FLAIR MRI.
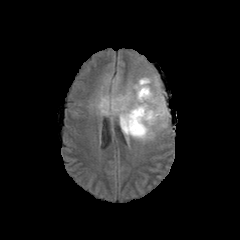
T1-weighted MRI.
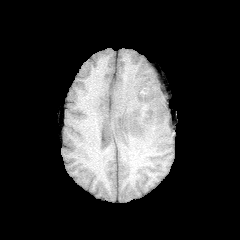
Post-contrast T1-weighted MR image.
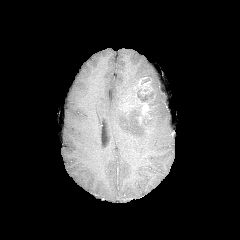
T2-weighted MR.
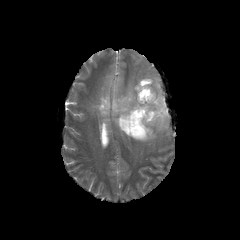
Edema = (left=95, top=80, right=169, bottom=142), (left=126, top=78, right=141, bottom=93).
Non-enhancing tumor core = (left=111, top=94, right=127, bottom=112), (left=127, top=86, right=159, bottom=130).
Enhancing tumor = (left=136, top=80, right=151, bottom=92), (left=120, top=94, right=131, bottom=111), (left=133, top=98, right=151, bottom=121).